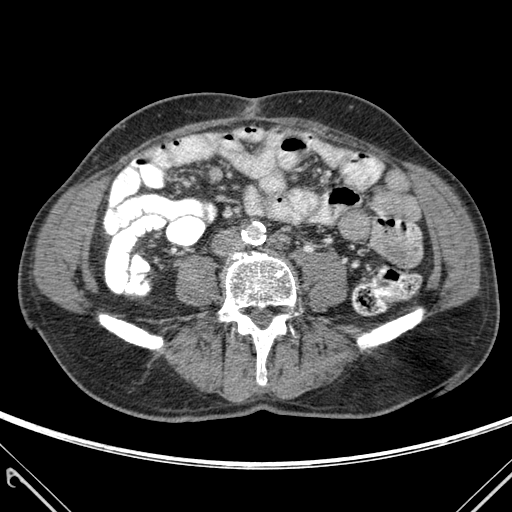
CT; Image size 512x512
Bone: 219:252:295:384, 357:309:422:347, 99:315:162:348.